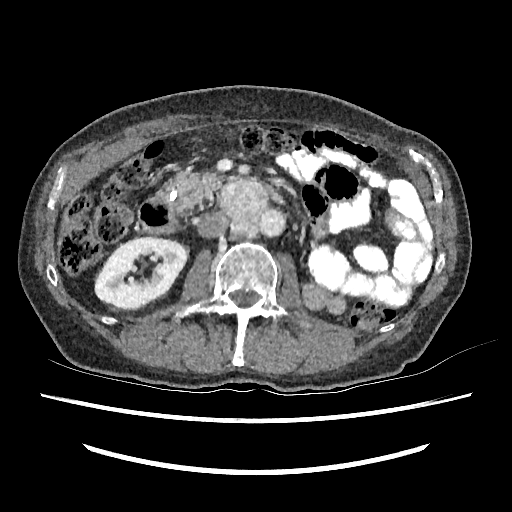 CT scan slice
The kidney is at x1=95 y1=237 x2=186 y2=308.